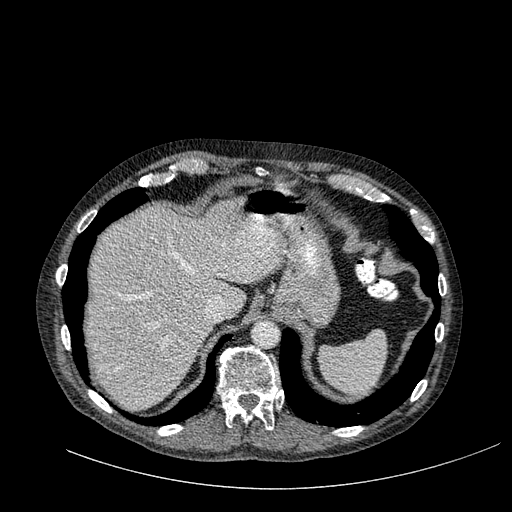 CT scan slice
The liver is bounded by 87, 199, 284, 409.